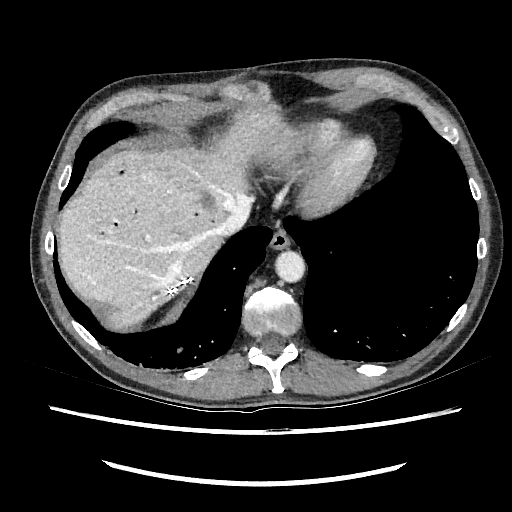
CT scan slice. Liver.
Liver = (59,90,303,329).
Liver lesion = (201,190,212,208).